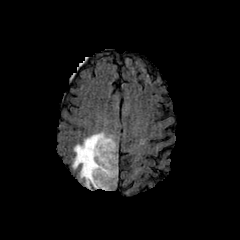
FLAIR magnetic resonance.
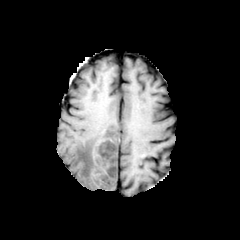
T1-weighted MR image.
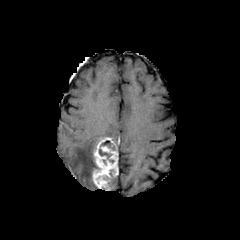
Post-contrast T1-weighted magnetic resonance of the same slice.
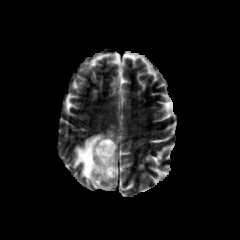
T2-weighted MR image.
Head.
Enhancing tumor: bounding box 91,136,118,190.
Edema: bounding box 72,132,112,188.